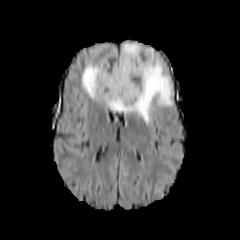
FLAIR MRI.
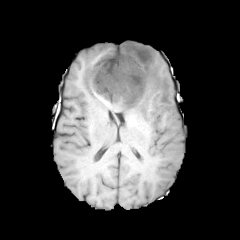
Same slice, T1-weighted magnetic resonance.
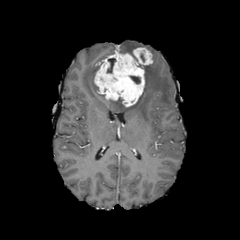
Post-contrast T1-weighted MR image.
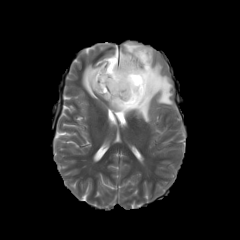
Same slice, T2-weighted MR image.
Brain. 240x240 px.
enhancing tumor: [x1=94, y1=47, x2=152, y2=106] | edema: [x1=120, y1=42, x2=154, y2=61], [x1=81, y1=60, x2=173, y2=124] | non-enhancing tumor core: [x1=112, y1=97, x2=124, y2=108], [x1=106, y1=58, x2=115, y2=73], [x1=128, y1=76, x2=141, y2=83]